Image width 316 mm. CT slice.

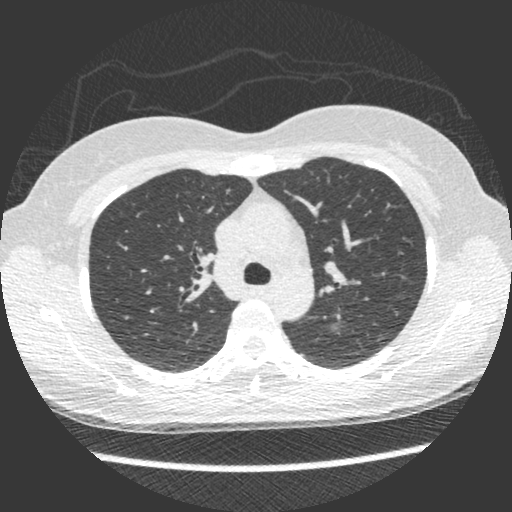 <segmentation>
  <lung_tumor>(330,321,340,331)</lung_tumor>
</segmentation>